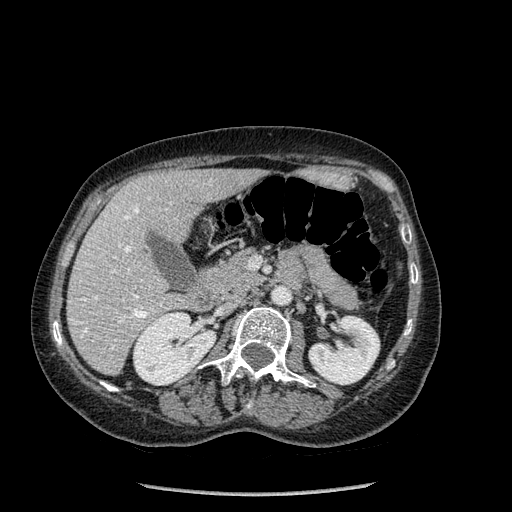

Computed tomography

bone: x1=198 y1=307 x2=315 y2=387, x1=410 y1=263 x2=418 y2=283, x1=100 y1=381 x2=118 y2=391, x1=245 y1=401 x2=252 y2=411, x1=401 y1=226 x2=411 y2=243, x1=404 y1=319 x2=412 y2=335, x1=53 y1=321 x2=62 y2=345 | kidney: x1=133 y1=312 x2=215 y2=385, x1=309 y1=316 x2=379 y2=384 | liver: x1=67 y1=169 x2=264 y2=375